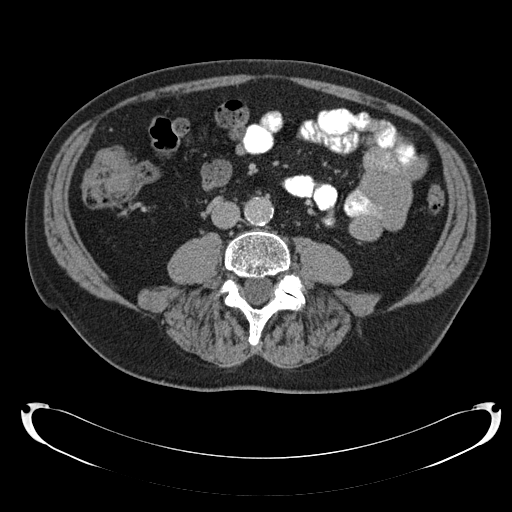 CT scan slice; 512x512 px
Colon tumor at 84,149,142,193.